CT slice, Image size 512x512, Image width 380 mm, Abdomen

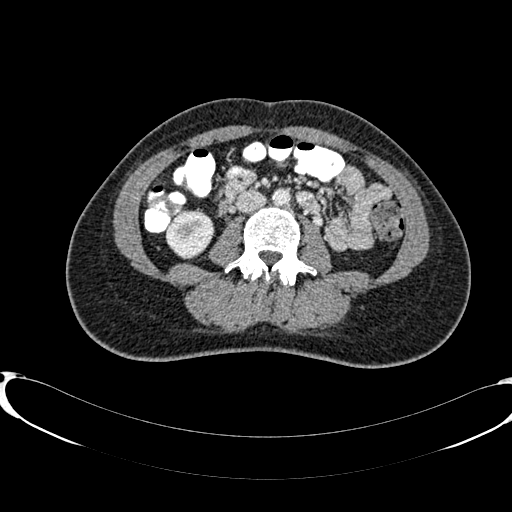
kidney:
  - region(167, 213, 212, 255)